FLAIR MRI.
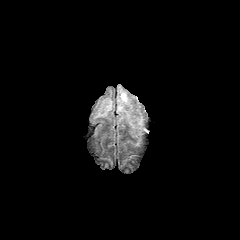
T1-weighted MR image.
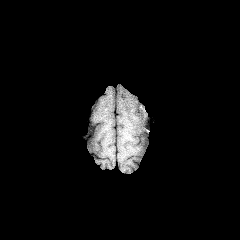
Post-contrast T1-weighted MRI.
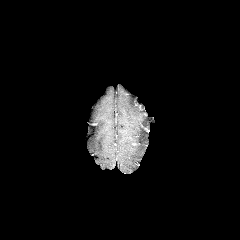
T2-weighted MR image.
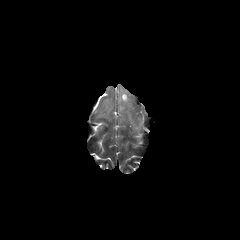
240x240
{
  "edema": [
    "[117,92,127,113]",
    "[104,102,111,111]"
  ]
}